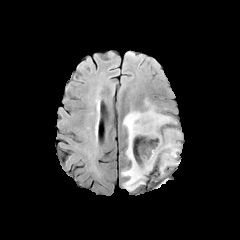
FLAIR MR.
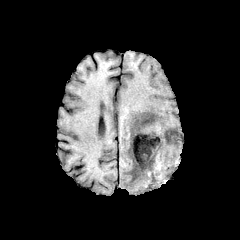
T1-weighted MR.
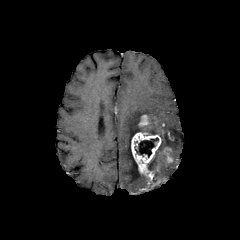
Same slice, post-contrast T1-weighted MR image.
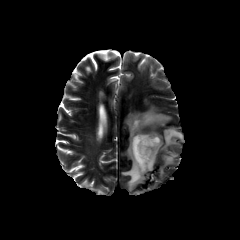
T2-weighted magnetic resonance.
Head
Annotated regions:
- edema: bbox(148, 128, 182, 174); bbox(121, 107, 171, 191)
- enhancing tumor: bbox(139, 115, 149, 125); bbox(131, 132, 161, 178)
- non-enhancing tumor core: bbox(134, 137, 158, 157); bbox(147, 115, 156, 123); bbox(137, 124, 175, 142); bbox(164, 146, 173, 163)